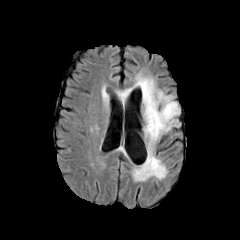
FLAIR magnetic resonance.
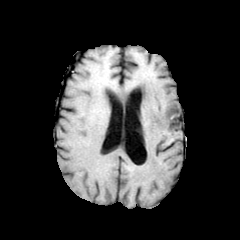
T1-weighted MR image of the same slice.
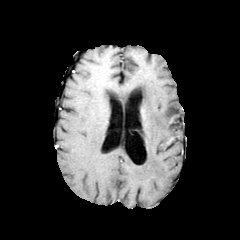
Post-contrast T1-weighted magnetic resonance.
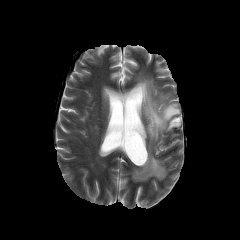
Same slice, T2-weighted MRI.
Brain
Edema: x1=117, y1=75, x2=180, y2=181.